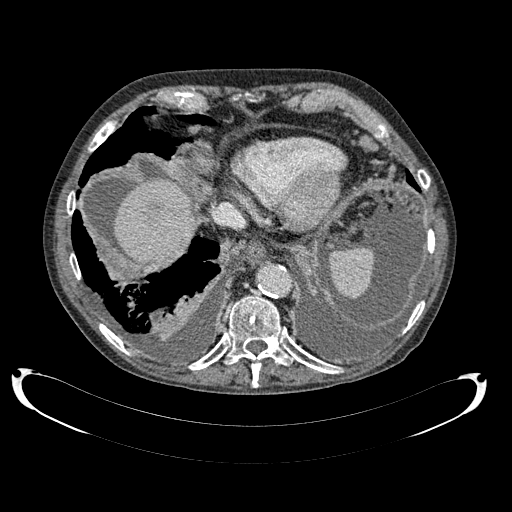
CT slice

{
  "liver": [
    "<box>114,179,196,266</box>"
  ],
  "hepatic_lesion": [
    "<box>141,203,160,221</box>"
  ]
}